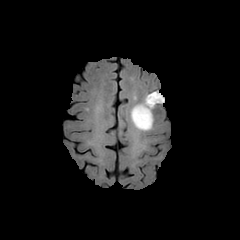
FLAIR MR.
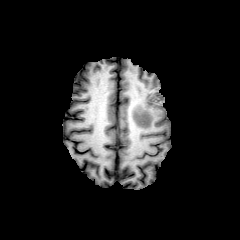
T1-weighted magnetic resonance of the same slice.
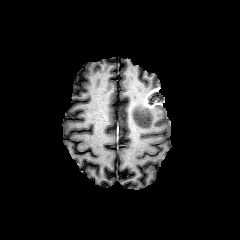
Post-contrast T1-weighted MRI.
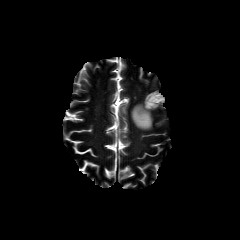
T2-weighted magnetic resonance of the same slice.
Head
The enhancing tumor lies within (144,88,164,109). The edema appears at (130,99,154,131). The non-enhancing tumor core lies within (148,92,163,104).